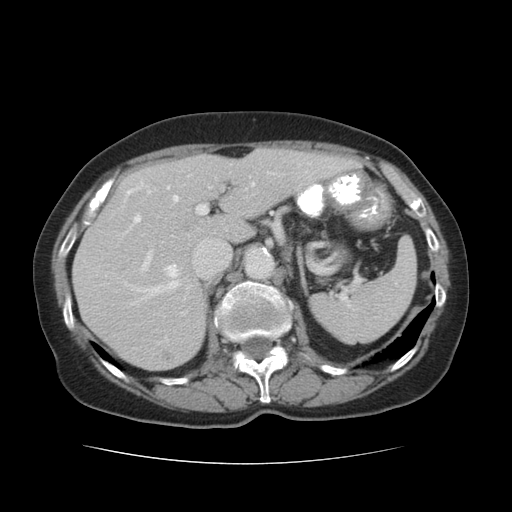

512x512 px | Computed tomography
{
  "lung": [
    "96, 346, 109, 358",
    "378, 301, 434, 357"
  ],
  "bone": [
    "159, 378, 188, 384",
    "320, 365, 346, 374",
    "63, 290, 73, 329",
    "435, 281, 445, 307",
    "215, 281, 294, 402",
    "383, 166, 398, 185",
    "57, 248, 68, 270",
    "391, 346, 416, 371",
    "423, 226, 441, 252",
    "410, 197, 426, 217",
    "64, 222, 80, 246",
    "102, 360, 128, 381"
  ],
  "liver": [
    "72, 148, 360, 369"
  ],
  "liver_lesion": [
    "160, 350, 175, 362"
  ]
}